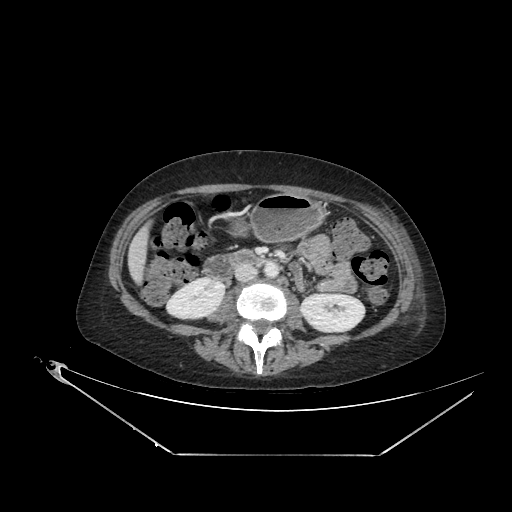 CT image.

Liver — box(126, 227, 150, 284).
Kidney — box(167, 277, 224, 318); box(300, 294, 364, 331).